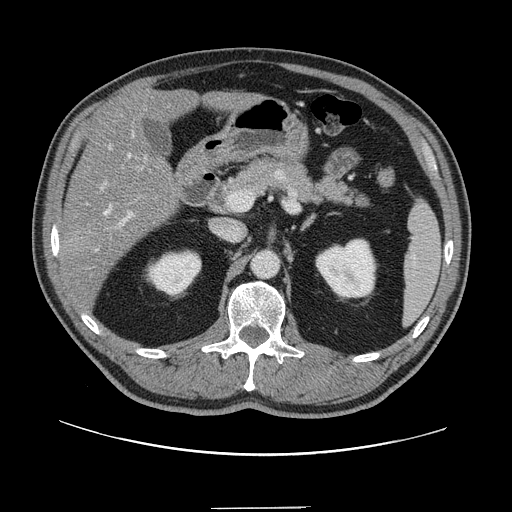 Abdomen; CT image
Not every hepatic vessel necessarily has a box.
7 hepatic vessel regions are bounded by box=[109, 145, 111, 149]; box=[133, 134, 134, 136]; box=[118, 212, 132, 227]; box=[145, 157, 146, 159]; box=[128, 154, 132, 157]; box=[104, 206, 111, 214]; box=[101, 182, 106, 190]. The liver tumor lies within box=[70, 229, 100, 251].